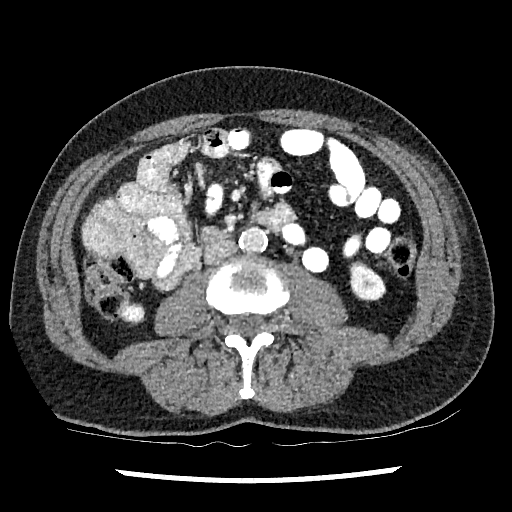 Image size 512x512; CT
Kidney at 352 266 384 298, 123 306 142 319.